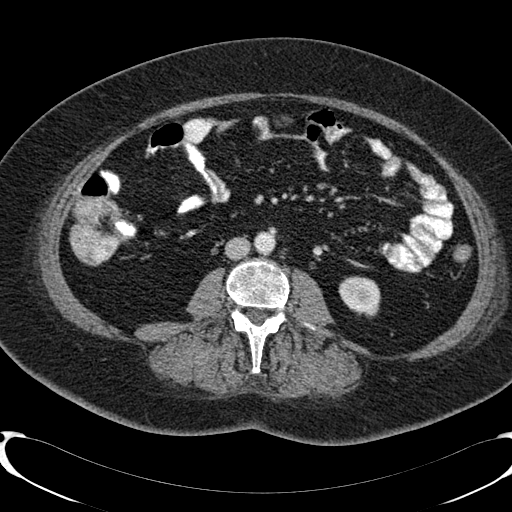

CT scan slice, Abdomen, Image size 512x512

<segmentation>
  <kidney>box=[339, 277, 379, 314]</kidney>
</segmentation>